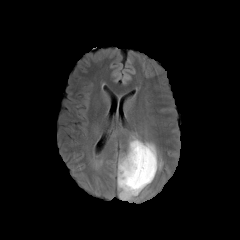
FLAIR MR.
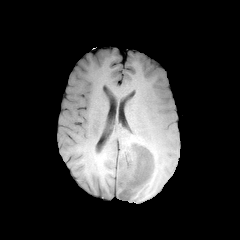
T1-weighted MR.
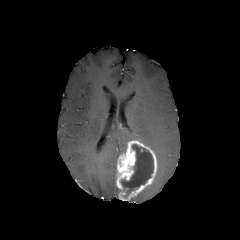
Post-contrast T1-weighted MRI of the same slice.
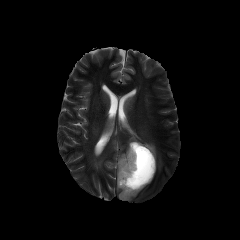
Same slice, T2-weighted magnetic resonance.
Edema: bounding box (127, 132, 162, 170).
Enhancing tumor: bounding box (116, 140, 156, 200).
Non-enhancing tumor core: bounding box (121, 144, 153, 188).